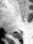 Magnetic resonance.

{
  "posterior_hippocampus": [
    "left=14, top=33, right=21, bottom=39"
  ]
}